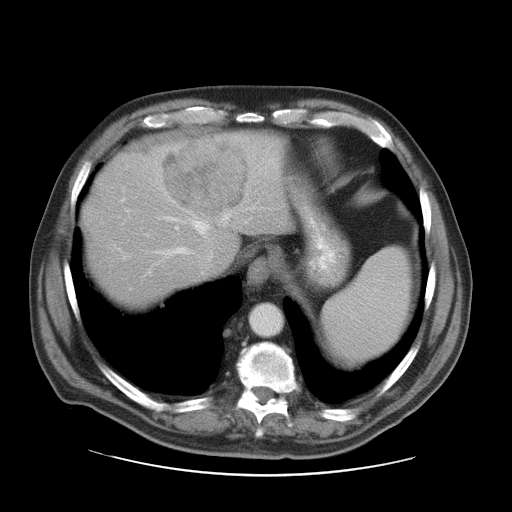

CT slice. Liver. 512x512 px. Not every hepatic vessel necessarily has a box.
hepatic_vessel:
  - (left=247, top=206, right=255, bottom=210)
  - (left=166, top=217, right=177, bottom=220)
  - (left=159, top=250, right=173, bottom=254)
  - (left=176, top=247, right=185, bottom=252)
  - (left=195, top=221, right=208, bottom=233)
  - (left=224, top=214, right=227, bottom=218)
  - (left=176, top=226, right=177, bottom=229)
liver_tumor:
  - (left=161, top=140, right=248, bottom=217)